Brain | 240x240 px | Image width 240 mm
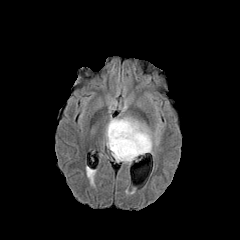
FLAIR MR image.
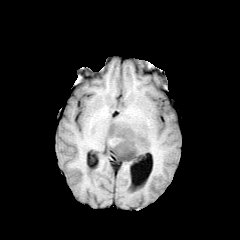
Same slice, T1-weighted MRI.
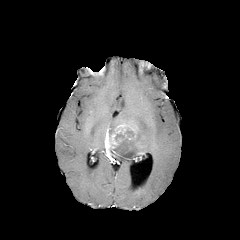
Post-contrast T1-weighted MR.
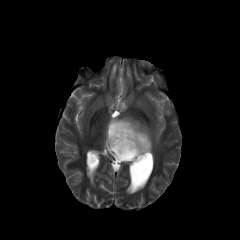
T2-weighted MR image of the same slice.
edema:
  - 115,158,132,165
  - 105,98,158,155
non-enhancing_tumor_core:
  - 111,132,147,160
enhancing_tumor:
  - 135,141,146,154
  - 104,119,139,156